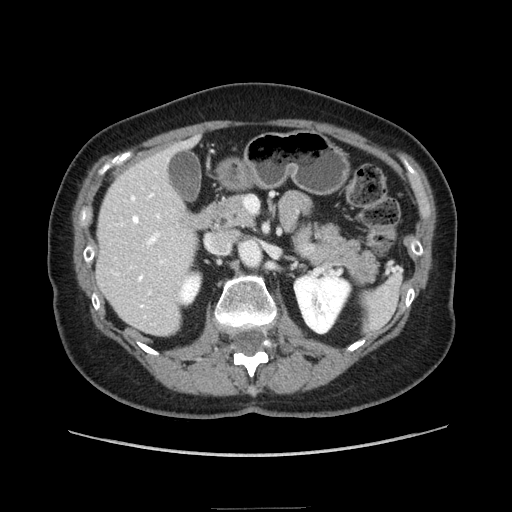

CT slice. Abdomen. Image size 512x512.

<segmentation>
  <pancreas>(293,222,378,283), (212,196,252,226)</pancreas>
  <pancreatic_tumor>(298,242,314,256)</pancreatic_tumor>
</segmentation>